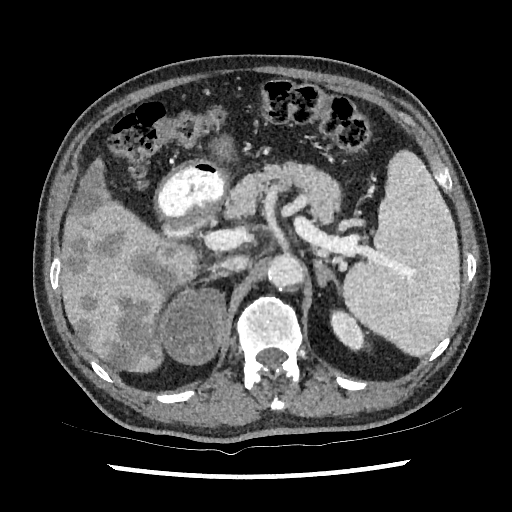

CT. Liver.
{"kidney": ["l=331, t=312, r=363, b=348"], "hepatic_lesion": ["l=130, t=243, r=185, b=293", "l=80, t=294, r=100, b=312", "l=105, t=295, r=160, b=368", "l=74, t=319, r=94, b=345", "l=63, t=159, r=127, b=277"], "liver": ["l=60, t=194, r=198, b=371"]}